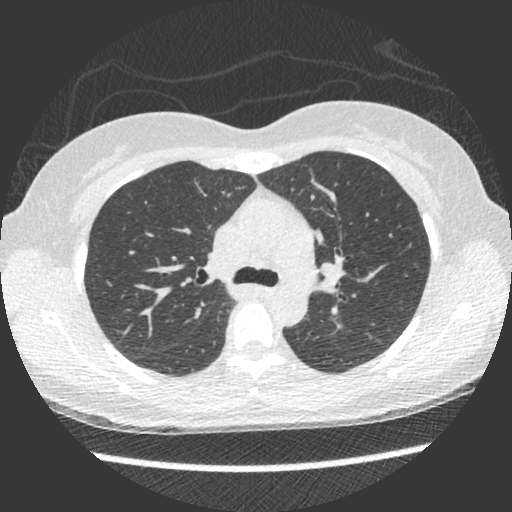

Lung. CT image. The lung tumor appears at box=[329, 312, 344, 328].